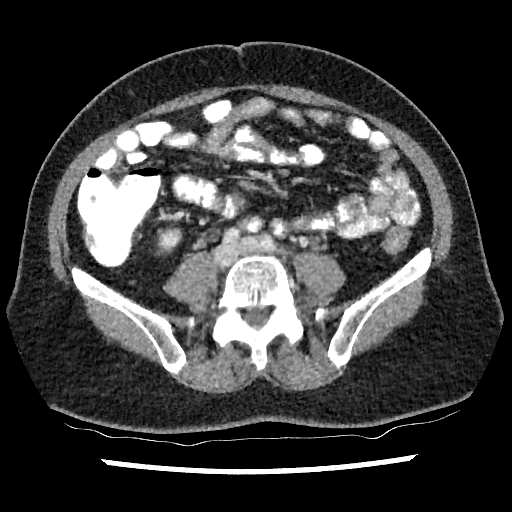

Abdomen, CT slice
<segmentation>
  <kidney>{"x1": 162, "y1": 233, "x2": 177, "y2": 245}</kidney>
</segmentation>